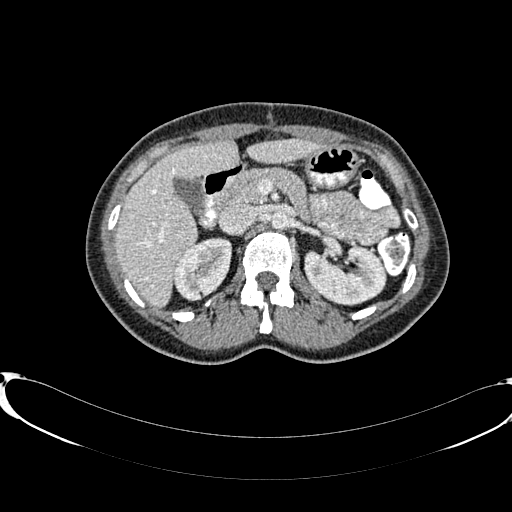
CT image | Abdomen
2 liver regions are bounded by region(248, 140, 319, 162); region(115, 141, 236, 305). 2 kidney regions are located at region(176, 240, 230, 299); region(306, 245, 384, 303).